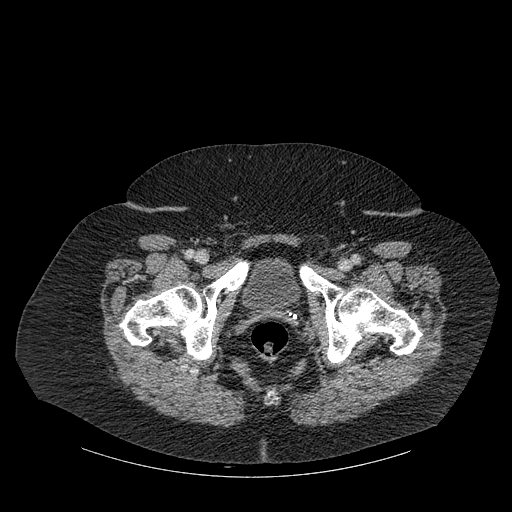

Pelvis. Computed tomography.

Urinary bladder: bounding box l=240, t=257, r=301, b=321.
Bone: bounding box l=119, t=262, r=248, b=359; l=300, t=266, r=422, b=362.